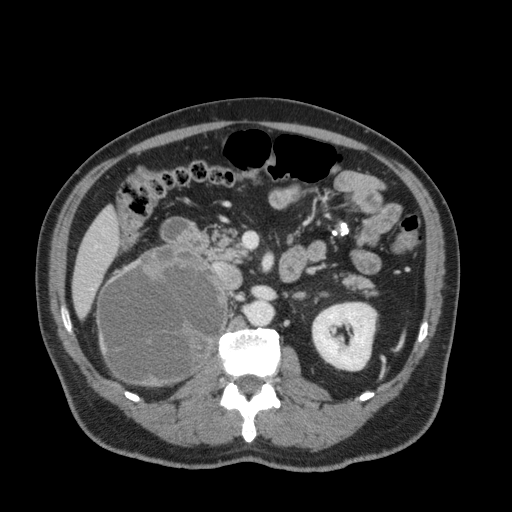
CT scan slice
The kidney is located at bbox(313, 303, 375, 370). The liver appears at bbox(73, 207, 118, 315).